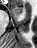 Hippocampus. MR image.

{
  "anterior_hippocampus": [
    "bbox=[13, 7, 22, 15]"
  ]
}